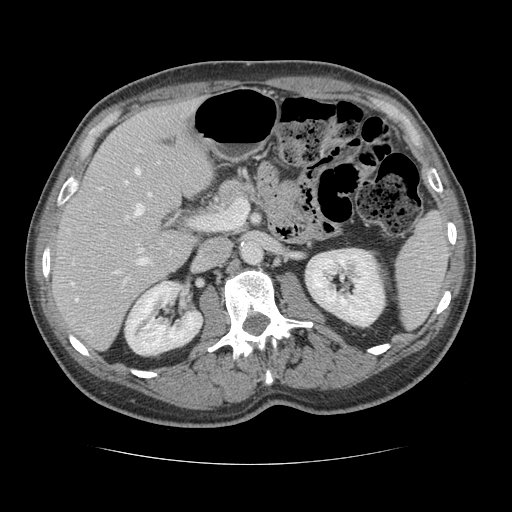

512x512 px. Abdomen. CT image.

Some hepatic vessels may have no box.
hepatic_vessel:
  - l=126, t=216, r=128, b=217
  - l=71, t=282, r=73, b=284
  - l=135, t=203, r=143, b=215
  - l=135, t=167, r=139, b=173
  - l=148, t=193, r=150, b=195
  - l=75, t=298, r=77, b=300
  - l=138, t=247, r=142, b=251
  - l=124, t=180, r=127, b=183
  - l=99, t=187, r=102, b=189
  - l=73, t=258, r=73, b=263
  - l=111, t=270, r=120, b=273
  - l=123, t=278, r=126, b=283
  - l=138, t=258, r=151, b=263